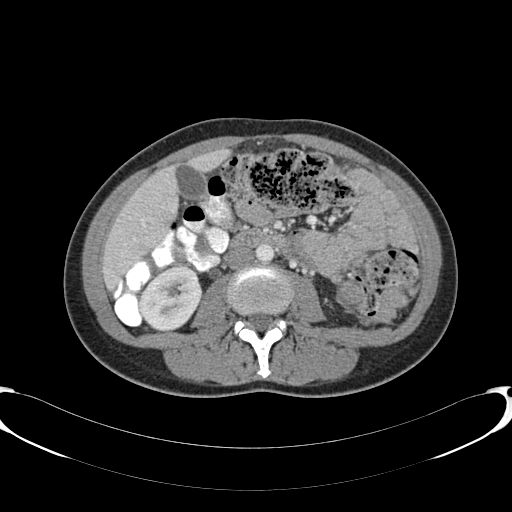
CT slice

Liver = [102, 165, 177, 289], [186, 149, 229, 170].
Kidney = [137, 267, 200, 329].